Slice 57 of 155; Head
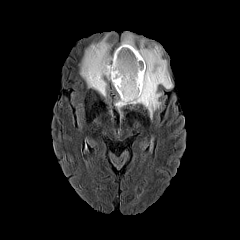
FLAIR magnetic resonance.
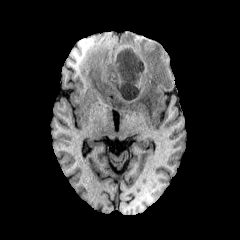
T1-weighted magnetic resonance of the same slice.
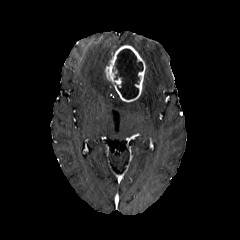
Post-contrast T1-weighted MR image of the same slice.
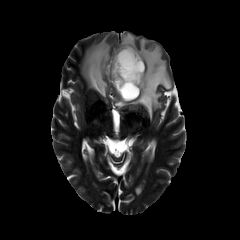
T2-weighted MR.
{
  "non-enhancing_tumor_core": [
    {"x1": 114, "y1": 49, "x2": 142, "y2": 99}
  ],
  "enhancing_tumor": [
    {"x1": 104, "y1": 44, "x2": 145, "y2": 102}
  ],
  "edema": [
    {"x1": 114, "y1": 31, "x2": 172, "y2": 119},
    {"x1": 81, "y1": 33, "x2": 116, "y2": 102}
  ]
}